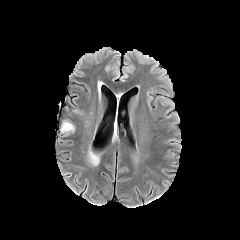
FLAIR magnetic resonance.
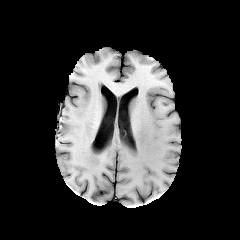
T1-weighted MRI of the same slice.
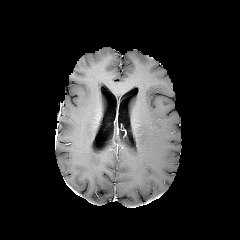
Same slice, post-contrast T1-weighted MR image.
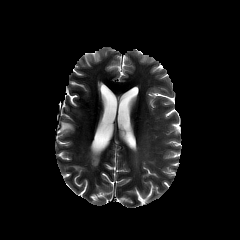
T2-weighted magnetic resonance of the same slice.
Edema at bbox(88, 150, 99, 165); bbox(60, 122, 71, 133).